Slice 119/148, Liver, CT scan slice
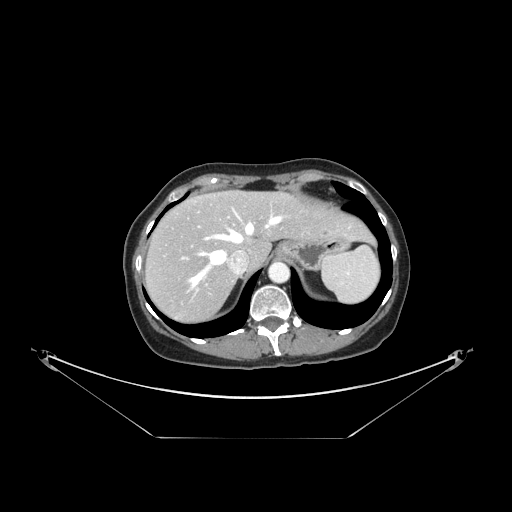
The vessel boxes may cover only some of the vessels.
4 hepatic vessel regions are bounded by 271, 217, 280, 223; 266, 225, 267, 226; 216, 231, 241, 241; 246, 224, 252, 233.